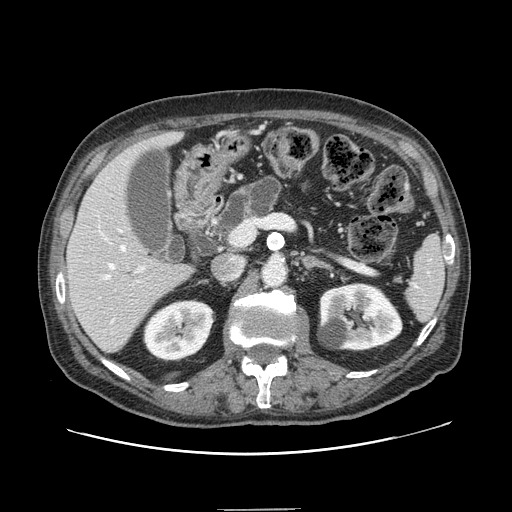
Computed tomography, Abdomen

{"pancreas": ["[213, 175, 282, 232]"]}